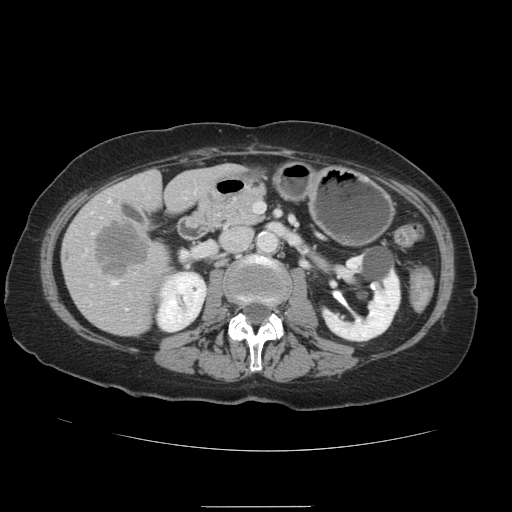
CT slice. Abdomen. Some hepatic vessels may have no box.
* hepatic vessel: {"x1": 107, "y1": 200, "x2": 109, "y2": 202}, {"x1": 111, "y1": 281, "x2": 115, "y2": 284}
* liver tumor: {"x1": 96, "y1": 222, "x2": 148, "y2": 276}